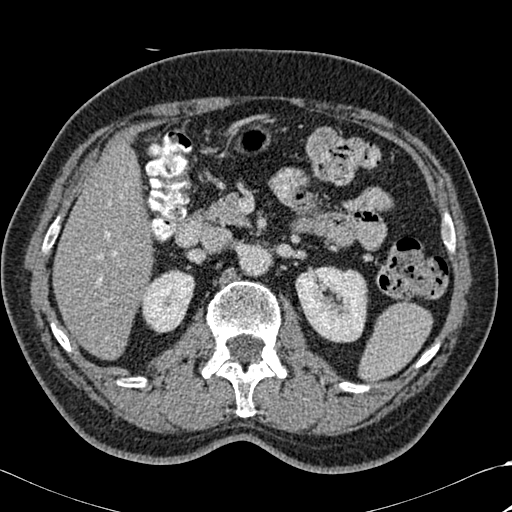
Computed tomography

Liver: bounding box (x1=54, y1=145, x2=152, y2=359).
Kidney: bounding box (x1=143, y1=271, x2=193, y2=331), (x1=296, y1=268, x2=366, y2=341).
Bone: bounding box (x1=202, y1=281, x2=286, y2=417), (x1=444, y1=218, x2=455, y2=250), (x1=52, y1=324, x2=70, y2=350), (x1=118, y1=377, x2=145, y2=387), (x1=340, y1=382, x2=367, y2=392), (x1=417, y1=345, x2=438, y2=366), (x1=43, y1=222, x2=58, y2=250).